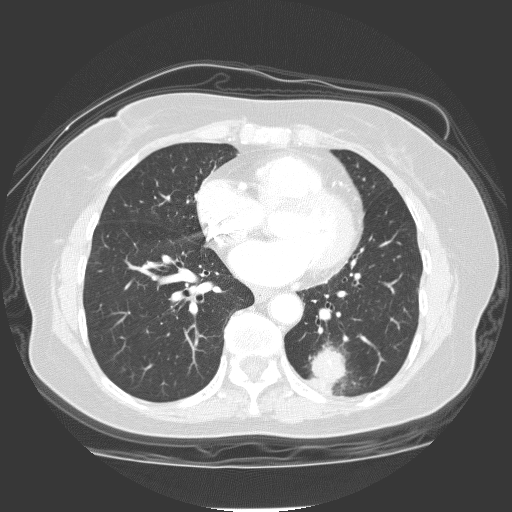

CT image. Chest.
lung tumor: [308, 348, 345, 391]